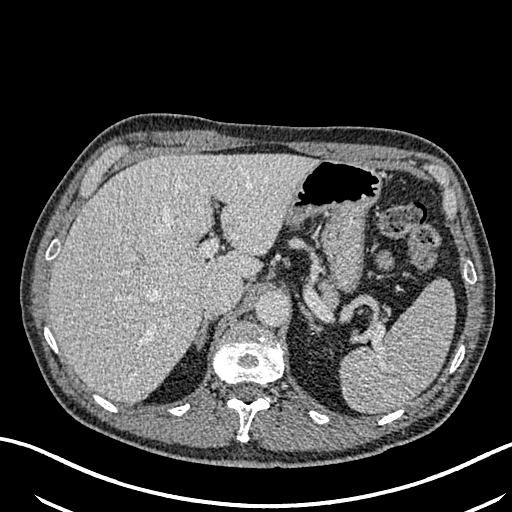

Computed tomography, Liver, Image size 512x512

Segmented structures:
* liver: (left=49, top=153, right=319, bottom=403)